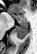 MR
The anterior hippocampus is bounded by 9,12,25,19. The posterior hippocampus is bounded by 15,20,27,39.